FLAIR MR image.
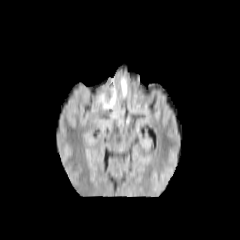
T1-weighted magnetic resonance.
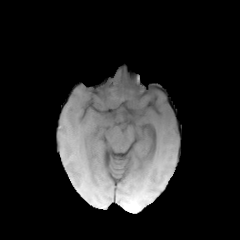
Post-contrast T1-weighted MRI.
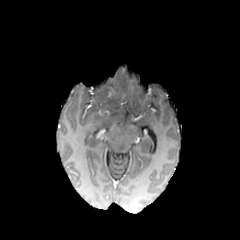
T2-weighted magnetic resonance.
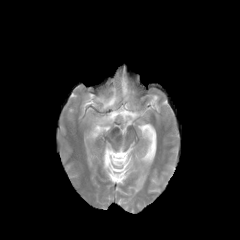
Image size 240x240. Brain.
{
  "non-enhancing_tumor_core": [
    "88, 85, 113, 109"
  ],
  "edema": [
    "121, 78, 126, 95"
  ]
}